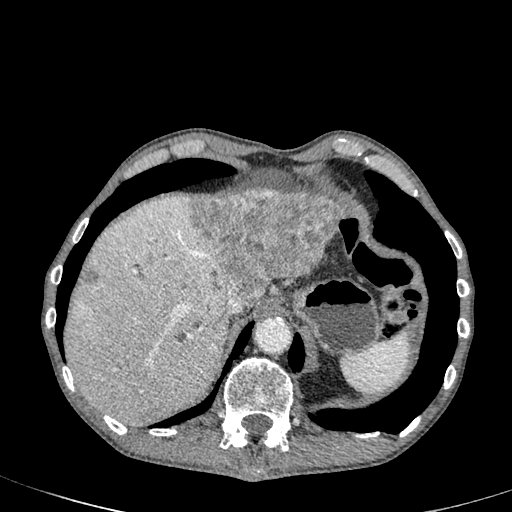 CT image
Hepatic lesion — box(189, 190, 343, 307); box(83, 269, 97, 283).
Liver — box(65, 197, 237, 424); box(273, 277, 300, 281).